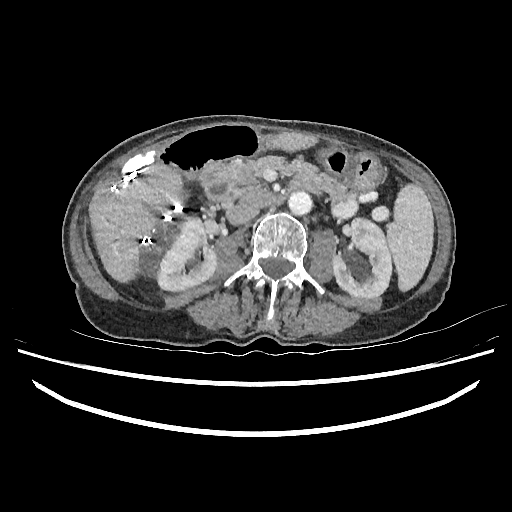 Liver | Image size 512x512 | Computed tomography
Findings:
- liver lesion: [141,244,162,276]
- liver: [270,133,316,150], [89,167,181,281]
- kidney: [158,218,218,290], [333,218,391,298]